CT; Image width 450 mm

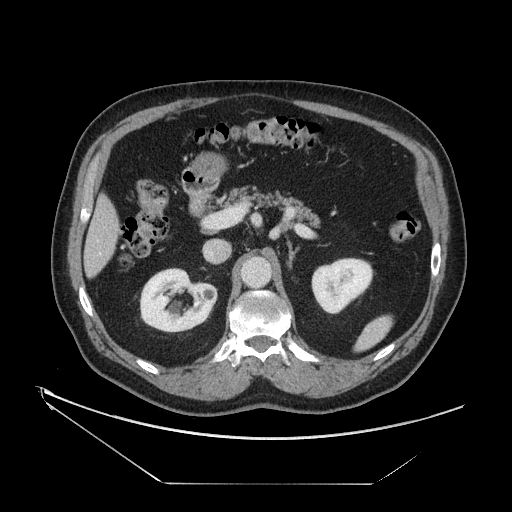
{
  "pancreas": [
    "box(218, 185, 324, 228)"
  ]
}